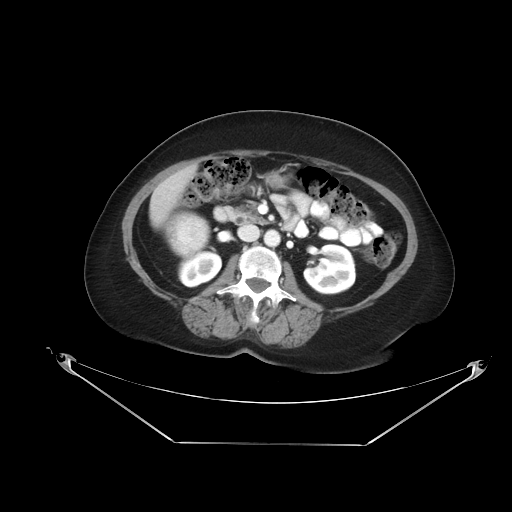

Computed tomography. 512x512 px.
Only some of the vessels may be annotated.
liver_tumor:
  - <bbox>170, 216, 208, 254</bbox>